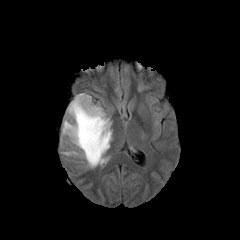
FLAIR MR image.
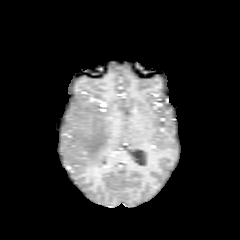
T1-weighted MR.
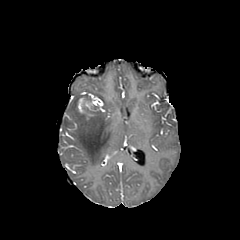
Post-contrast T1-weighted magnetic resonance of the same slice.
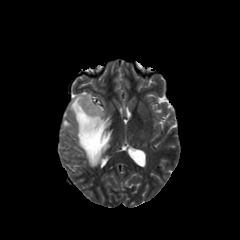
T2-weighted MRI.
Image size 240x240; Brain
Segmented structures:
• edema: (left=62, top=93, right=111, bottom=167)
• enhancing tumor: (left=77, top=98, right=94, bottom=117)